Slice 312/588. CT scan slice. Liver.

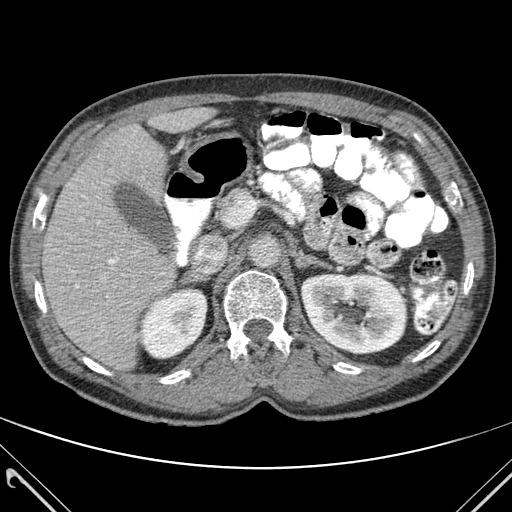
Segmented structures:
* kidney: (x1=141, y1=290, x2=205, y2=357), (x1=302, y1=275, x2=405, y2=352)
* liver: (x1=42, y1=125, x2=173, y2=370), (x1=153, y1=107, x2=210, y2=133)
* bone: (x1=447, y1=183, x2=461, y2=204), (x1=334, y1=362, x2=360, y2=373), (x1=413, y1=341, x2=439, y2=361), (x1=83, y1=357, x2=109, y2=374), (x1=33, y1=189, x2=48, y2=232), (x1=224, y1=271, x2=292, y2=357), (x1=161, y1=370, x2=189, y2=383), (x1=35, y1=281, x2=45, y2=312), (x1=464, y1=263, x2=473, y2=293)